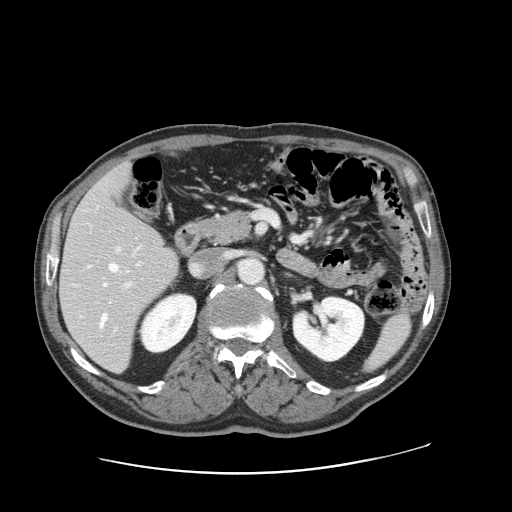
CT image, Liver, 512x512 px
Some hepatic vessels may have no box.
{
  "hepatic_vessel": [
    "box=[109, 264, 117, 271]",
    "box=[104, 283, 106, 285]",
    "box=[125, 283, 130, 286]",
    "box=[137, 264, 139, 265]",
    "box=[100, 314, 106, 328]",
    "box=[116, 248, 120, 250]"
  ]
}